Abdomen | Computed tomography

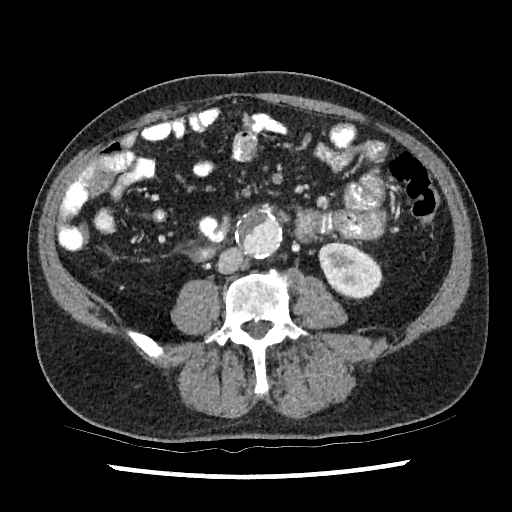
The kidney is at left=323, top=246, right=381, bottom=297.